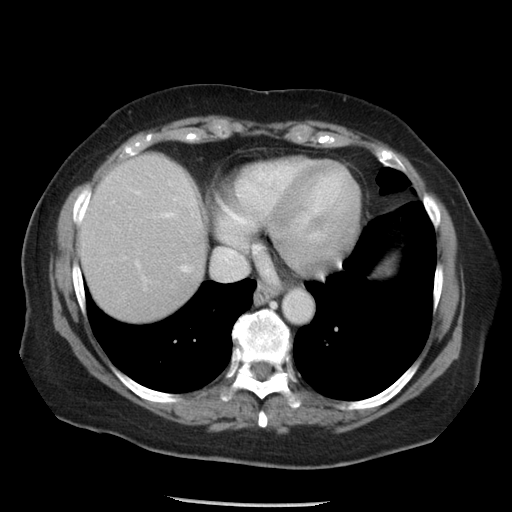

CT image; Liver
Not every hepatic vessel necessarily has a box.
{"hepatic_vessel": ["x1=134, y1=191, x2=139, y2=193", "x1=110, y1=201, x2=114, y2=204", "x1=161, y1=212, x2=173, y2=217", "x1=135, y1=260, x2=140, y2=272", "x1=168, y1=180, x2=177, y2=185", "x1=140, y1=273, x2=149, y2=289", "x1=174, y1=197, x2=178, y2=200", "x1=153, y1=213, x2=154, y2=216", "x1=181, y1=265, x2=192, y2=271", "x1=128, y1=188, x2=132, y2=190"]}